CT; Field of view 363 mm wide, 5.00 mm slice spacing
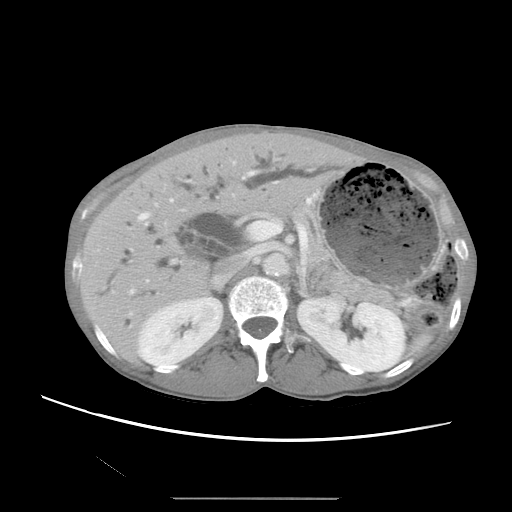 Pancreas — rect(297, 210, 327, 265); rect(328, 272, 408, 319).